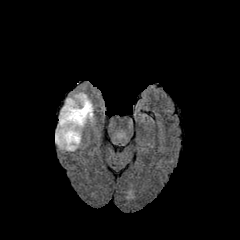
FLAIR MRI.
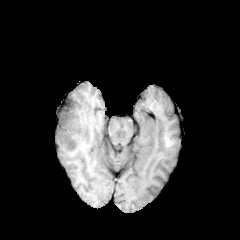
T1-weighted magnetic resonance of the same slice.
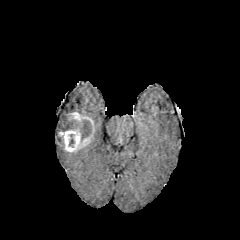
Post-contrast T1-weighted MR.
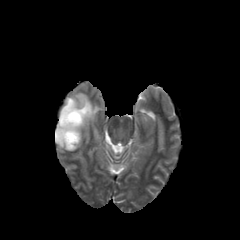
Same slice, T2-weighted MRI.
Brain
The enhancing tumor is bounded by (55, 111, 94, 152). 3 non-enhancing tumor core regions are located at (55, 115, 91, 139), (61, 99, 83, 115), (69, 134, 74, 146). The edema is bounded by (61, 91, 95, 124).